FLAIR magnetic resonance.
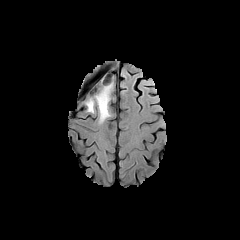
T1-weighted MR.
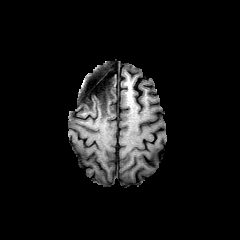
Post-contrast T1-weighted magnetic resonance.
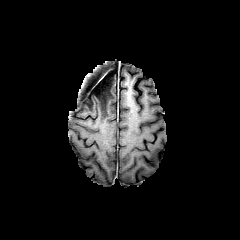
T2-weighted magnetic resonance.
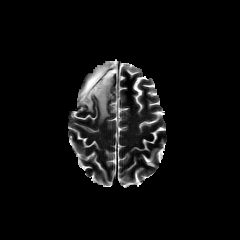
The non-enhancing tumor core appears at <box>82,82,109,105</box>. The edema is at <box>84,83,114,123</box>.